Abdomen. Slice 13 of 44. CT. 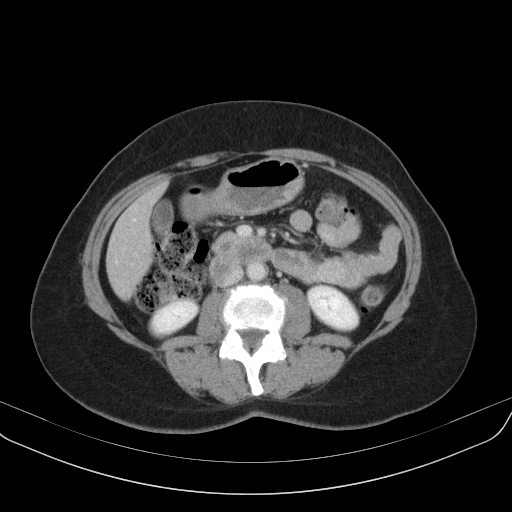

* pancreas: (218, 234, 246, 255)